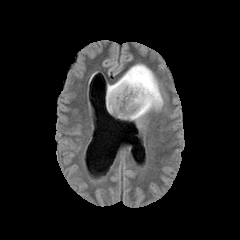
FLAIR MRI.
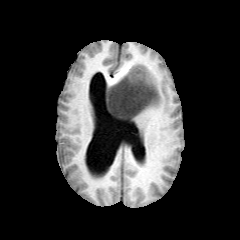
T1-weighted MR image of the same slice.
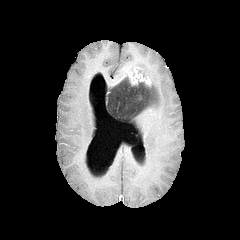
Same slice, post-contrast T1-weighted MR image.
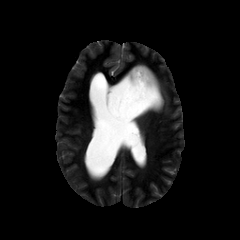
T2-weighted magnetic resonance.
Head.
Edema: 123:61:166:121.
Enhancing tumor: 111:65:153:87.
Non-enhancing tumor core: 106:78:157:121.